Abdomen. CT scan slice. Image size 512x512.

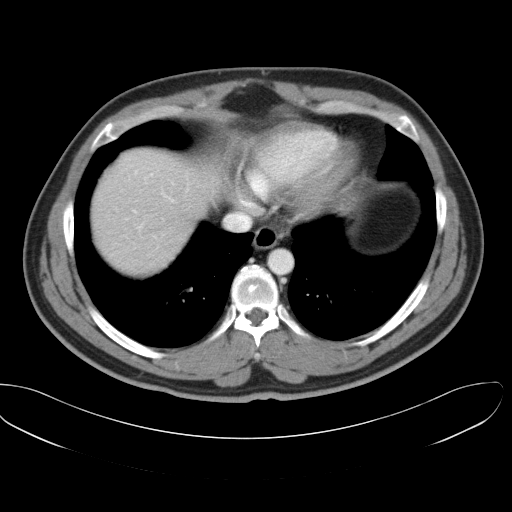 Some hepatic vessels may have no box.
- hepatic vessel: (left=162, top=190, right=172, bottom=201), (left=134, top=171, right=136, bottom=173), (left=226, top=215, right=249, bottom=231), (left=138, top=224, right=142, bottom=228)